FLAIR MRI.
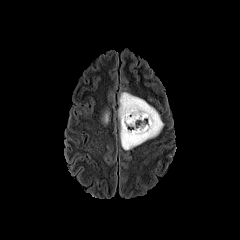
T1-weighted magnetic resonance.
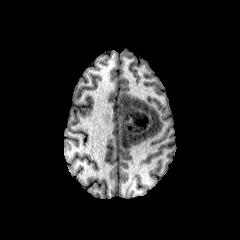
Post-contrast T1-weighted MR.
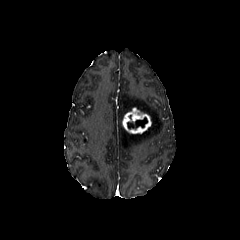
T2-weighted MRI.
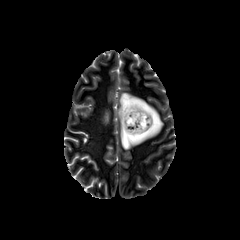
Image size 240x240
enhancing tumor: box(122, 106, 151, 134) | non-enhancing tumor core: box(127, 117, 147, 129) | edema: box(118, 93, 163, 149); box(102, 113, 108, 123)